Slice 76 of 463; CT slice

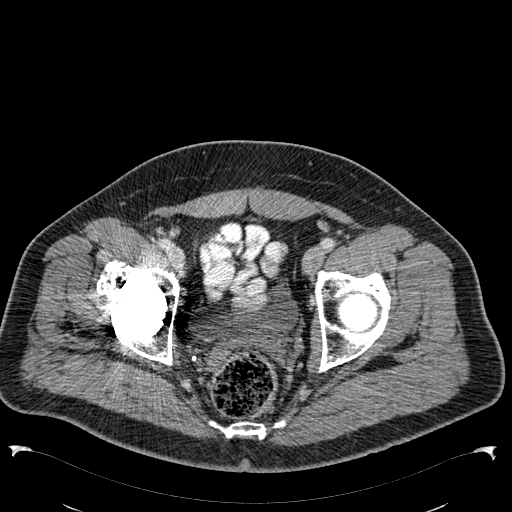 2 urinary bladder regions appear at [191,276,301,338], [253,215,259,225].